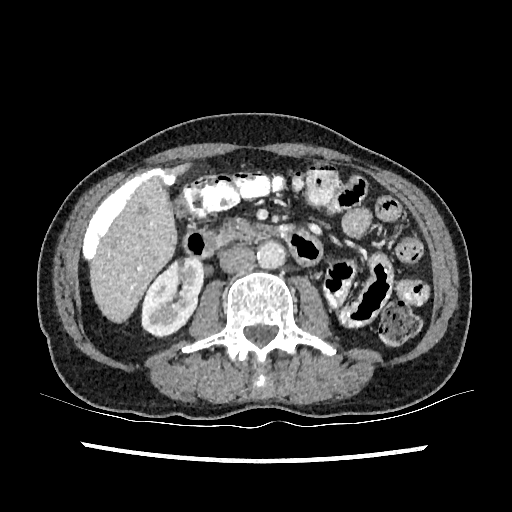

CT

Liver lesion at (139, 207, 147, 215).
Kidney at (142, 259, 203, 335).
Liver at (91, 174, 175, 321), (168, 163, 189, 175).